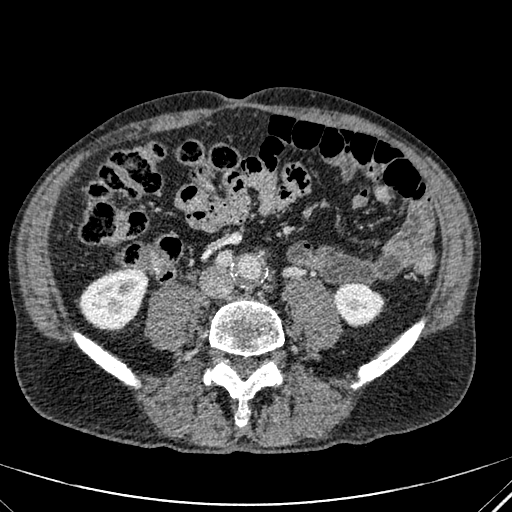
512x512, CT slice
Kidney at l=81, t=269, r=147, b=334; l=335, t=284, r=382, b=324.